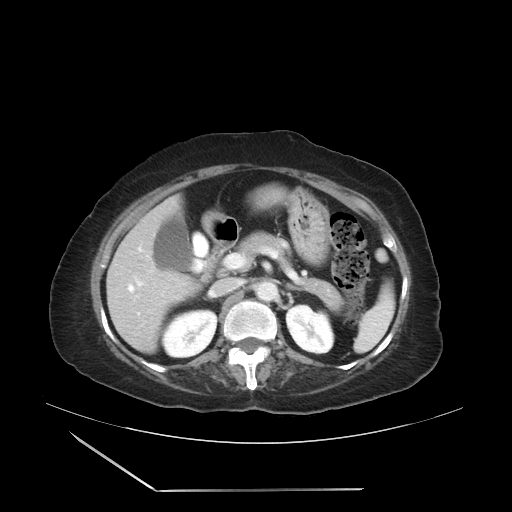 Liver. Computed tomography.
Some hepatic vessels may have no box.
{
  "hepatic_vessel": [
    "x1=146, y1=251, x2=150, y2=259",
    "x1=137, y1=242, x2=143, y2=254",
    "x1=127, y1=275, x2=146, y2=292",
    "x1=147, y1=270, x2=153, y2=272",
    "x1=178, y1=284, x2=182, y2=285",
    "x1=140, y1=255, x2=141, y2=257",
    "x1=134, y1=294, x2=139, y2=301",
    "x1=149, y1=310, x2=152, y2=312",
    "x1=137, y1=312, x2=139, y2=314"
  ]
}